CT slice

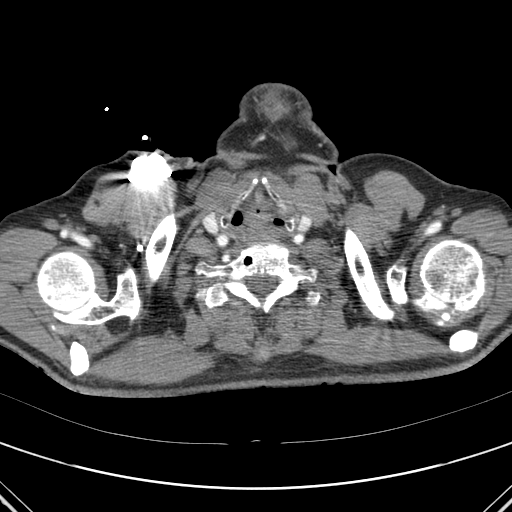 Bone — left=424, top=222, right=440, bottom=235; left=449, top=330, right=477, bottom=351; left=71, top=342, right=88, bottom=375; left=387, top=240, right=482, bottom=310; left=196, top=243, right=317, bottom=312; left=306, top=290, right=320, bottom=305; left=344, top=228, right=391, bottom=319; left=37, top=253, right=140, bottom=324; left=145, top=213, right=177, bottom=277.